Field of view 434x434 mm, Slice 587/605, Computed tomography, Chest

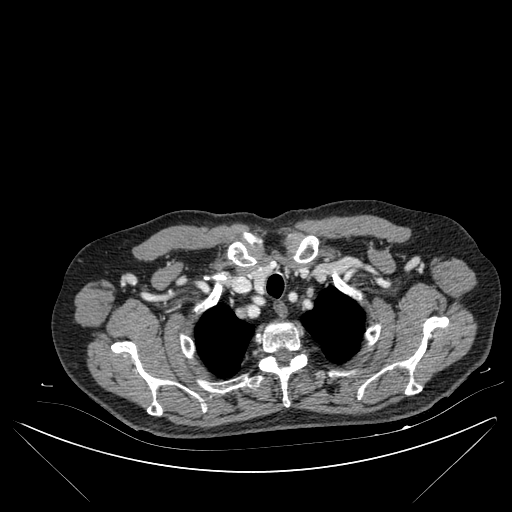

Lung at l=267, t=277, r=283, b=297; l=195, t=303, r=253, b=377; l=301, t=287, r=364, b=363.
Bone at l=199, t=273, r=226, b=311; l=294, t=236, r=318, b=262; l=111, t=341, r=197, b=415; l=243, t=233, r=261, b=244; l=257, t=322, r=306, b=406; l=197, t=375, r=262, b=392; l=332, t=269, r=354, b=296; l=358, t=316, r=448, b=398; l=180, t=335, r=194, b=357; l=329, t=371, r=353, b=376; l=228, t=242, r=255, b=266; l=366, t=324, r=380, b=344.